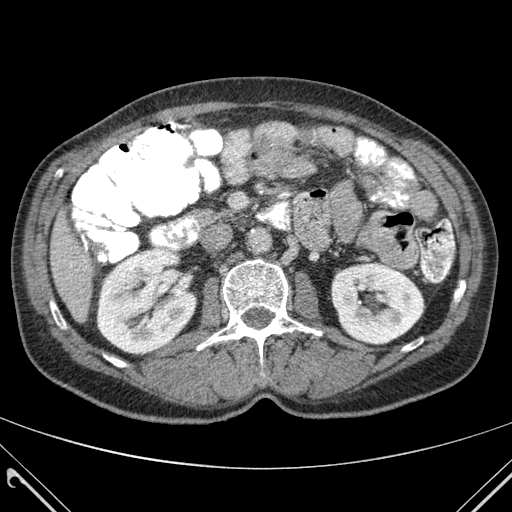

CT image; Liver; 512x512 px

5 bone regions are bounded by [454,281,465,300], [402,339,422,350], [50,302,65,327], [104,355,125,366], [197,259,321,360]. 2 kidney regions are located at [332,264,422,343], [98,248,195,352]. The liver is at [51,211,93,318].